FLAIR MRI.
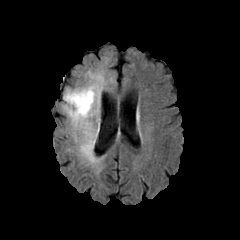
T1-weighted MR image.
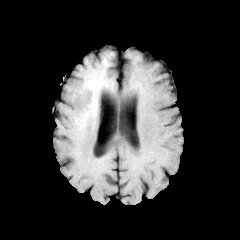
Post-contrast T1-weighted MRI.
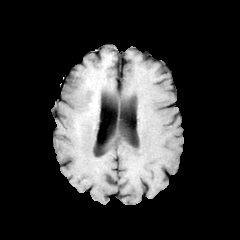
T2-weighted magnetic resonance.
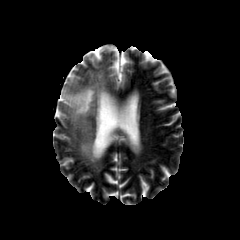
Head.
Findings:
* edema: l=63, t=86, r=105, b=172; l=89, t=71, r=105, b=85
* enhancing tumor: l=92, t=97, r=97, b=114
* non-enhancing tumor core: l=74, t=82, r=103, b=124